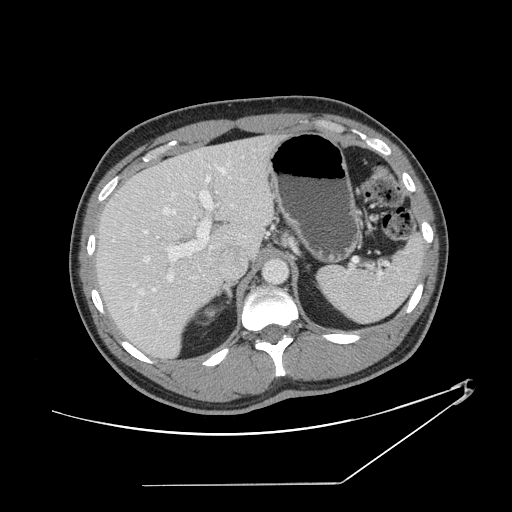

Computed tomography; Image size 512x512

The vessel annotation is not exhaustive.
The largest 15 hepatic vessel regions (of 17) are located at (x1=144, y1=231, x2=147, y2=233), (x1=167, y1=272, x2=172, y2=280), (x1=215, y1=166, x2=226, y2=173), (x1=144, y1=256, x2=149, y2=261), (x1=228, y1=160, x2=230, y2=164), (x1=200, y1=190, x2=216, y2=211), (x1=167, y1=216, x2=209, y2=262), (x1=133, y1=302, x2=137, y2=311), (x1=206, y1=175, x2=209, y2=181), (x1=139, y1=289, x2=143, y2=295), (x1=151, y1=308, x2=155, y2=312), (x1=164, y1=208, x2=174, y2=214), (x1=231, y1=204, x2=233, y2=206), (x1=169, y1=193, x2=175, y2=199), (x1=210, y1=246, x2=215, y2=252).